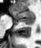

MR.
Segmented structures:
* posterior hippocampus: <bbox>14, 17, 34, 24</bbox>
* anterior hippocampus: <bbox>12, 10, 34, 16</bbox>